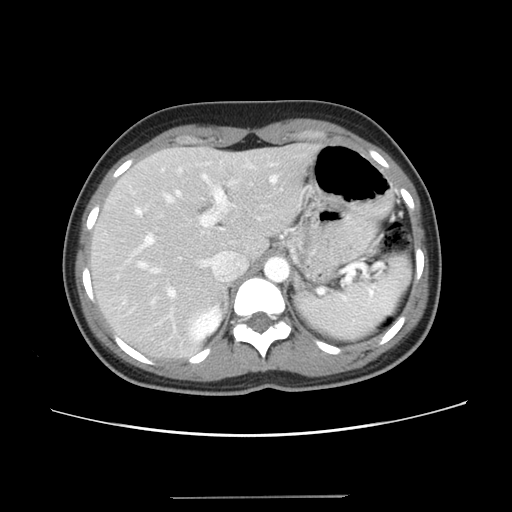

CT scan slice
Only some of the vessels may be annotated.
Hepatic vessel — bbox(203, 174, 210, 184); bbox(152, 268, 157, 272); bbox(166, 195, 173, 202); bbox(168, 289, 175, 296); bbox(134, 235, 153, 253); bbox(176, 191, 180, 195); bbox(201, 260, 214, 266); bbox(229, 181, 235, 185); bbox(139, 262, 145, 267); bbox(136, 209, 141, 214); bbox(201, 188, 228, 226); bbox(270, 175, 277, 182); bbox(217, 255, 220, 256).